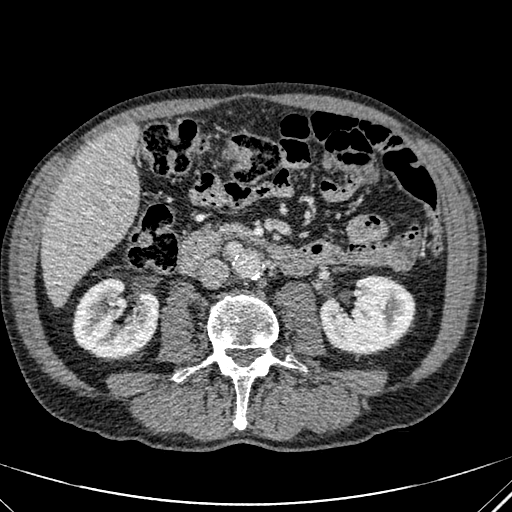

CT slice
liver:
  - left=41, top=123, right=138, bottom=303
kidney:
  - left=321, top=277, right=413, bottom=352
  - left=74, top=279, right=157, bottom=356